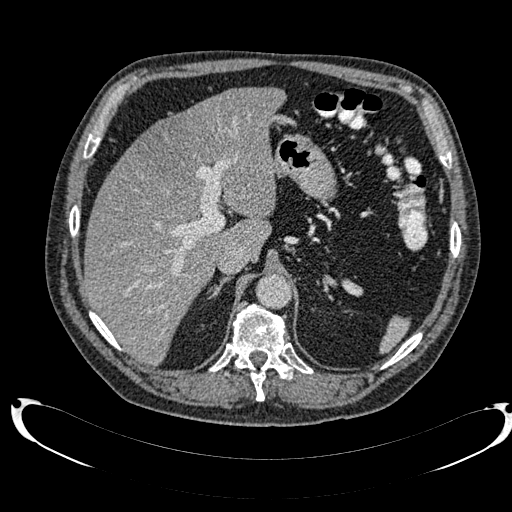 Computed tomography, Liver

The liver is at 84,87,285,365. The hepatic lesion lies within 135,117,203,182.